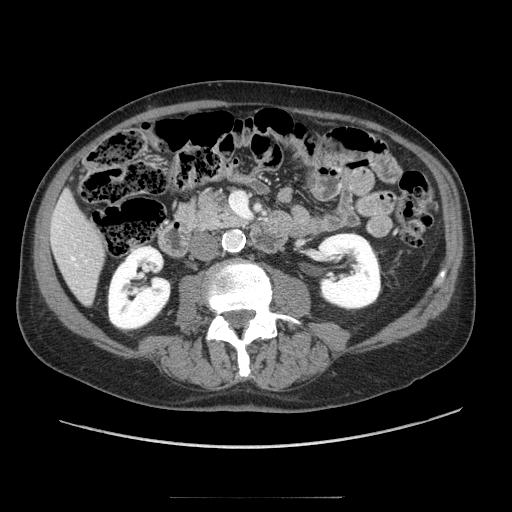 512x512, CT image

Pancreas — x1=195 y1=192 x2=246 y2=230.